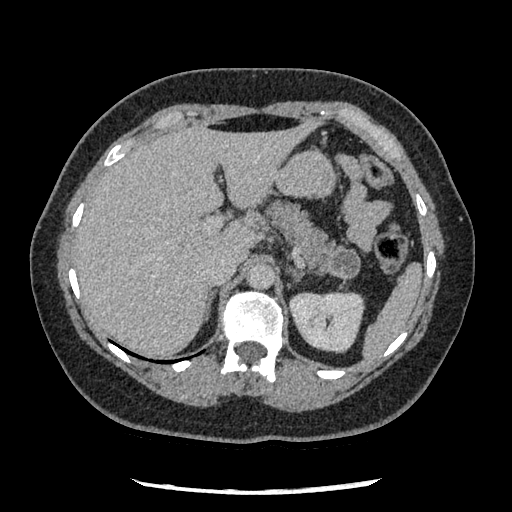

Abdomen. Computed tomography.
The pancreas is at [267, 199, 345, 274]. The pancreatic tumor is bounded by [329, 249, 360, 279].